FLAIR MR.
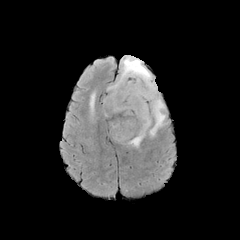
T1-weighted MRI.
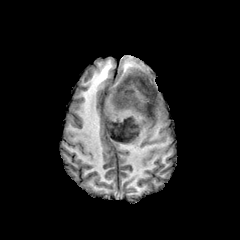
Post-contrast T1-weighted magnetic resonance.
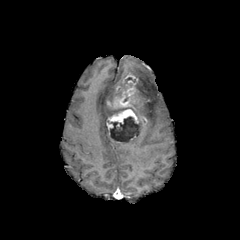
T2-weighted MRI.
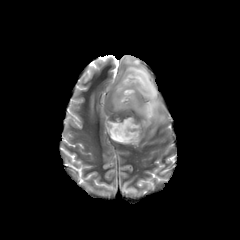
Image size 240x240
<segmentation>
  <enhancing_tumor>region(113, 86, 135, 109); region(108, 109, 138, 123)</enhancing_tumor>
  <edema>region(108, 55, 165, 146); region(90, 93, 95, 111)</edema>
  <non-enhancing_tumor_core>region(107, 77, 144, 142)</non-enhancing_tumor_core>
</segmentation>